FLAIR MR image.
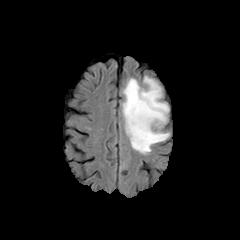
T1-weighted MR image.
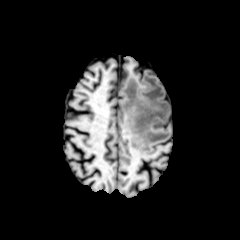
Post-contrast T1-weighted MR.
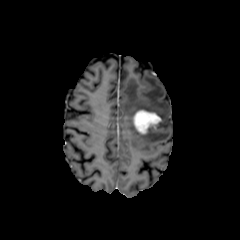
T2-weighted MRI.
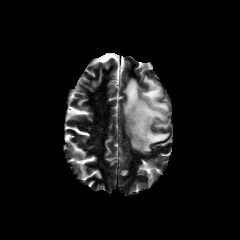
240x240.
Findings:
- edema: region(122, 75, 169, 154)
- enhancing tumor: region(132, 110, 161, 134)